Medial temporal lobe, Slice index 26, Magnetic resonance

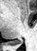
<segmentation>
  <posterior_hippocampus>[13,41,22,45]</posterior_hippocampus>
</segmentation>